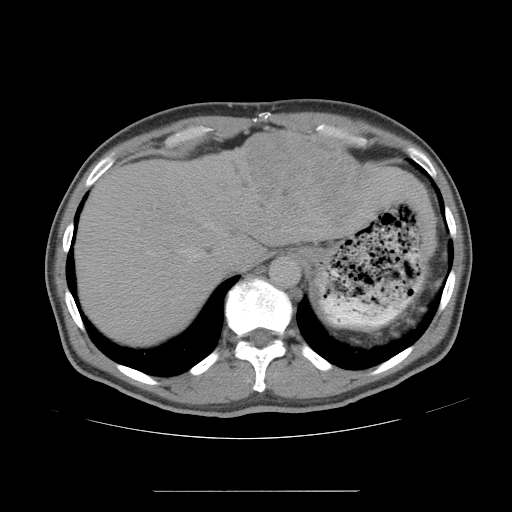
Computed tomography, Liver
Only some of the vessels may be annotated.
The liver tumor is bounded by {"x1": 241, "y1": 133, "x2": 367, "y2": 234}. 9 hepatic vessel regions are located at {"x1": 223, "y1": 233, "x2": 226, "y2": 235}, {"x1": 180, "y1": 280, "x2": 182, "y2": 281}, {"x1": 153, "y1": 204, "x2": 156, "y2": 207}, {"x1": 210, "y1": 224, "x2": 213, "y2": 228}, {"x1": 214, "y1": 249, "x2": 219, "y2": 254}, {"x1": 233, "y1": 245, "x2": 235, "y2": 247}, {"x1": 146, "y1": 251, "x2": 151, "y2": 253}, {"x1": 203, "y1": 223, "x2": 207, "y2": 227}, {"x1": 180, "y1": 247, "x2": 203, "y2": 257}.